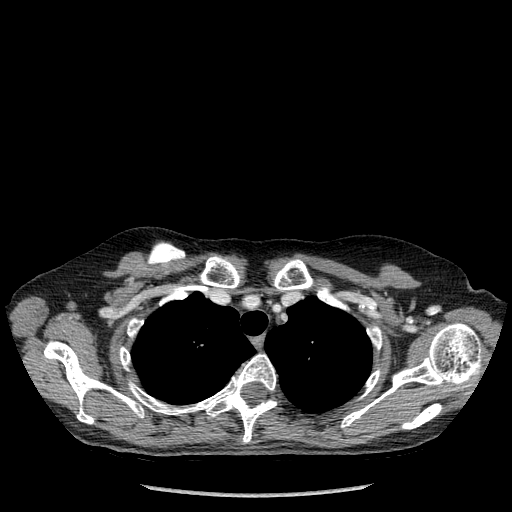
CT slice
Bone: 367 326 382 349, 317 286 346 309, 274 259 313 291, 361 369 380 397, 402 403 442 429, 119 347 130 370, 200 256 239 290, 127 318 143 337, 341 323 482 428, 43 341 276 442, 159 286 188 305.
Lung: 131 291 267 404, 264 297 371 412.